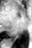 Medial temporal lobe. MR image. posterior_hippocampus:
  - 17 35 19 36
  - 6 39 15 42